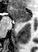 Medial temporal lobe. MR image.

{
  "anterior_hippocampus": [
    {"x1": 8, "y1": 7, "x2": 30, "y2": 22}
  ]
}